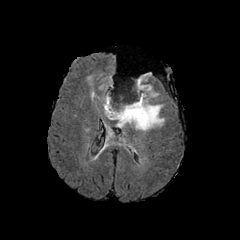
FLAIR MRI.
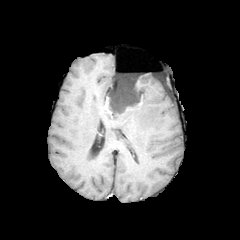
Same slice, T1-weighted MR.
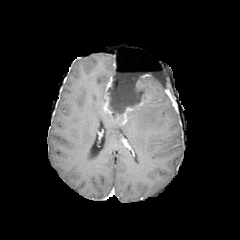
Post-contrast T1-weighted MR image of the same slice.
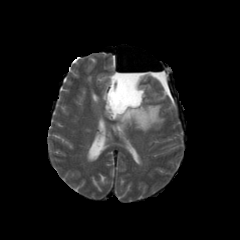
T2-weighted magnetic resonance of the same slice.
240x240 px
Enhancing tumor = <box>104,96,111,114</box>.
Non-enhancing tumor core = <box>105,78,143,119</box>.
Edema = <box>104,74,164,131</box>, <box>100,74,112,99</box>.